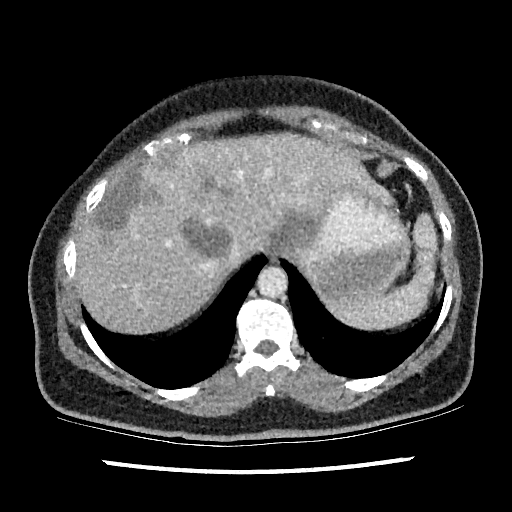

Image size 512x512 | CT

Liver — left=285, top=241, right=306, bottom=250; left=77, top=135, right=393, bottom=333.
Liver lesion — left=182, top=218, right=229, bottom=257; left=195, top=169, right=215, bottom=200; left=95, top=172, right=148, bottom=230; left=271, top=216, right=313, bottom=247.